Slice 49/155, Field of view 240 mm wide, 1.00 mm slice spacing, Brain
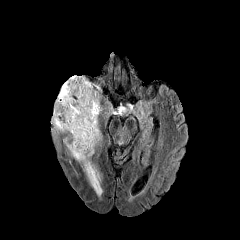
FLAIR magnetic resonance.
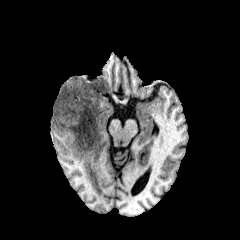
Same slice, T1-weighted magnetic resonance.
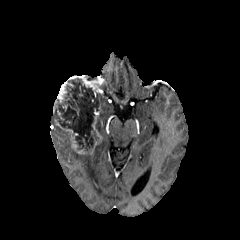
Post-contrast T1-weighted MR of the same slice.
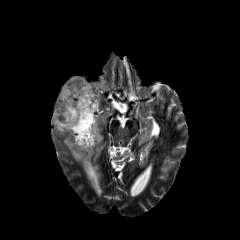
T2-weighted MR.
Enhancing tumor — bbox(91, 108, 100, 140); bbox(57, 81, 67, 102); bbox(63, 129, 87, 154); bbox(70, 75, 104, 94).
Edema — bbox(100, 95, 109, 107); bbox(63, 138, 102, 196).
Non-enhancing tumor core — bbox(51, 77, 101, 154).